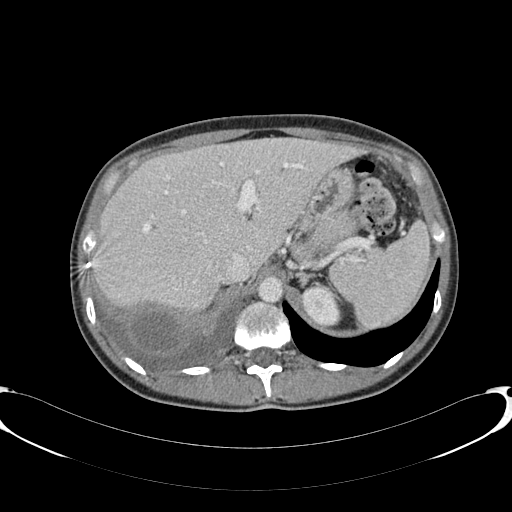

CT | Abdomen
liver:
  - (93, 139, 367, 315)
kidney:
  - (303, 288, 337, 324)